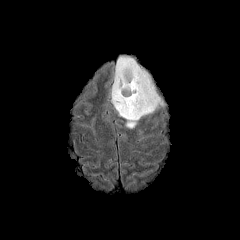
FLAIR MRI.
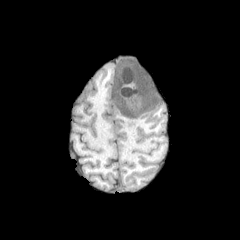
T1-weighted MRI of the same slice.
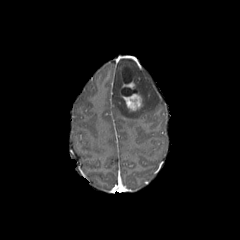
Same slice, post-contrast T1-weighted MRI.
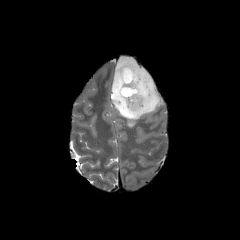
T2-weighted magnetic resonance.
2 non-enhancing tumor core regions are bounded by [118, 64, 139, 88], [121, 87, 136, 96]. The edema is at [113, 58, 162, 128]. 2 enhancing tumor regions appear at [121, 78, 137, 89], [118, 88, 144, 111].